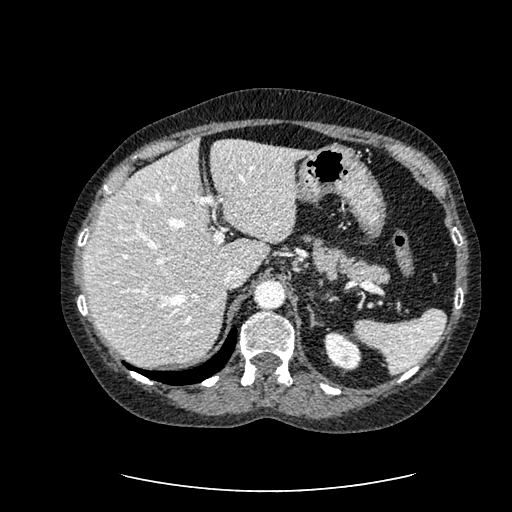

CT

Kidney — x1=325 y1=333 x2=360 y2=368.
Liver — x1=83 y1=138 x2=313 y2=365.